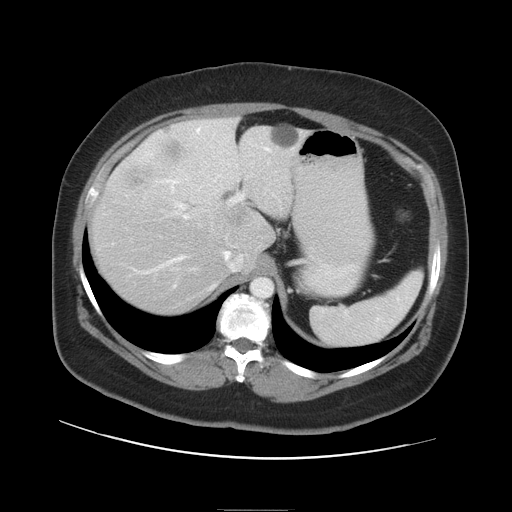

CT image, 512x512 px
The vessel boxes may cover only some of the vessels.
<segmentation>
  <hepatic_vessel>[176, 203, 184, 208], [228, 191, 244, 204], [222, 251, 241, 270], [164, 256, 184, 264], [183, 215, 188, 218]</hepatic_vessel>
  <liver_tumor>[226, 203, 250, 225]</liver_tumor>
</segmentation>